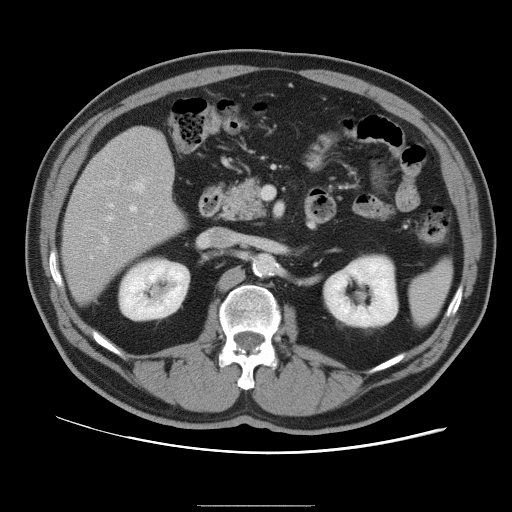

CT
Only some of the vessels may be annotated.
Segmented structures:
- hepatic vessel: (left=106, top=216, right=113, bottom=220), (left=86, top=227, right=92, bottom=228), (left=147, top=223, right=150, bottom=224), (left=133, top=226, right=136, bottom=230), (left=112, top=176, right=119, bottom=183), (left=95, top=180, right=106, bottom=186), (left=130, top=205, right=136, bottom=212), (left=133, top=176, right=144, bottom=192), (left=91, top=256, right=92, bottom=258), (left=150, top=211, right=152, bottom=212), (left=150, top=176, right=151, bottom=178), (left=98, top=234, right=107, bottom=251), (left=109, top=203, right=112, bottom=207)